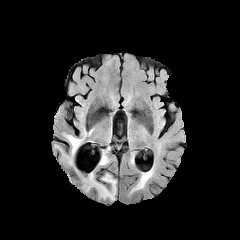
FLAIR MRI.
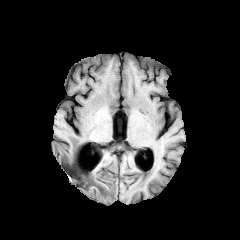
T1-weighted MR image of the same slice.
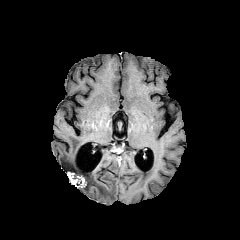
Post-contrast T1-weighted MR image of the same slice.
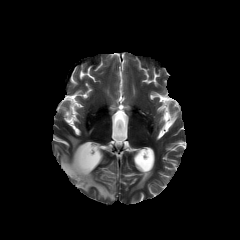
Same slice, T2-weighted MR image.
Brain.
<segmentation>
  <non-enhancing_tumor_core>{"x1": 70, "y1": 168, "x2": 81, "y2": 187}, {"x1": 82, "y1": 176, "x2": 91, "y2": 188}</non-enhancing_tumor_core>
  <edema>{"x1": 77, "y1": 169, "x2": 116, "y2": 199}, {"x1": 136, "y1": 168, "x2": 153, "y2": 187}, {"x1": 64, "y1": 136, "x2": 83, "y2": 169}, {"x1": 99, "y1": 147, "x2": 109, "y2": 165}</edema>
</segmentation>